CT 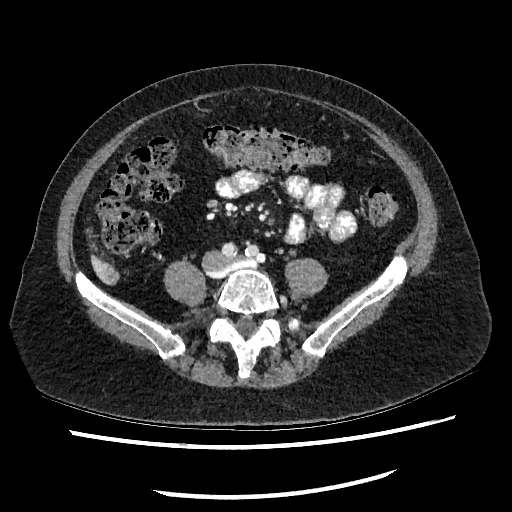
Liver lesion: bounding box 106 270 115 280.
Liver: bounding box 92 257 115 283.